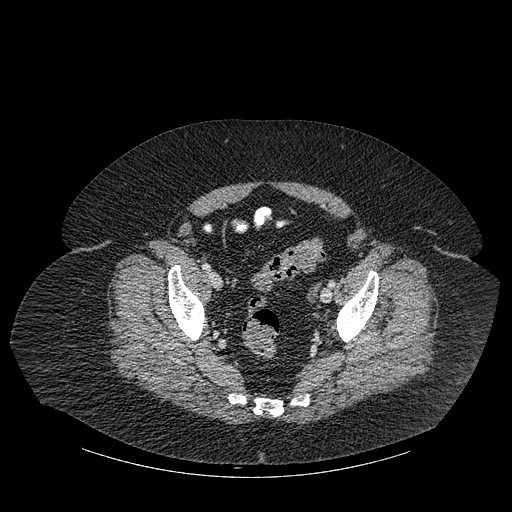
512x512, CT scan slice
Bone: bounding box left=253, top=398, right=283, bottom=416; left=168, top=265, right=204, bottom=340; left=290, top=394, right=309, bottom=406; left=336, top=271, right=378, bottom=341; left=228, top=394, right=246, bottom=404.